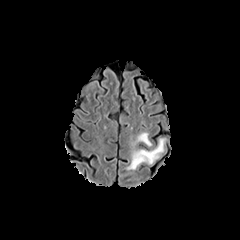
FLAIR magnetic resonance.
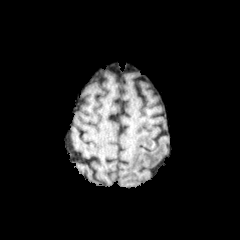
T1-weighted MR.
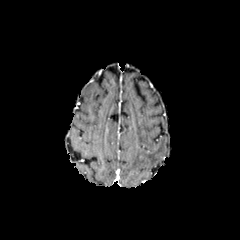
Post-contrast T1-weighted MR image.
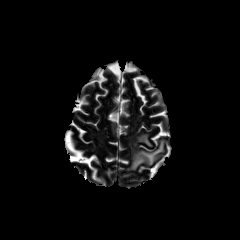
T2-weighted MRI.
Head.
edema:
  - (left=126, top=138, right=166, bottom=170)
  - (left=131, top=133, right=151, bottom=146)